Image width 400 mm; Slice 361 of 771; CT slice 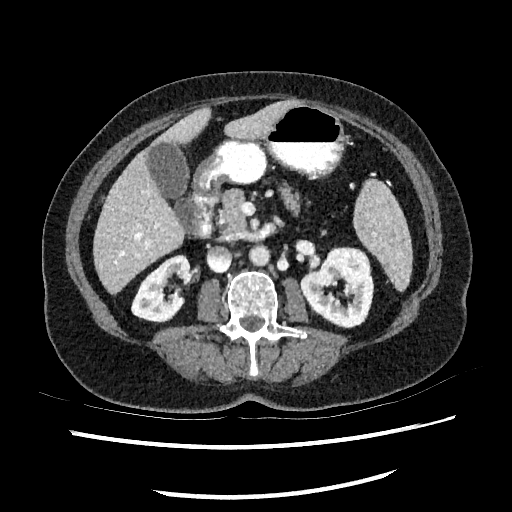
2 kidney regions appear at box=[301, 248, 372, 326]; box=[132, 256, 189, 320]. 2 liver regions are located at box=[225, 101, 292, 139]; box=[94, 107, 210, 293].